CT scan slice, Image size 512x512, Slice 24/57

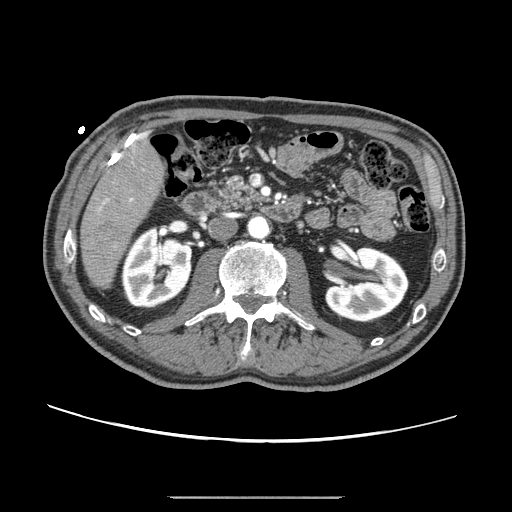
The pancreas lies within 214, 178, 268, 209.